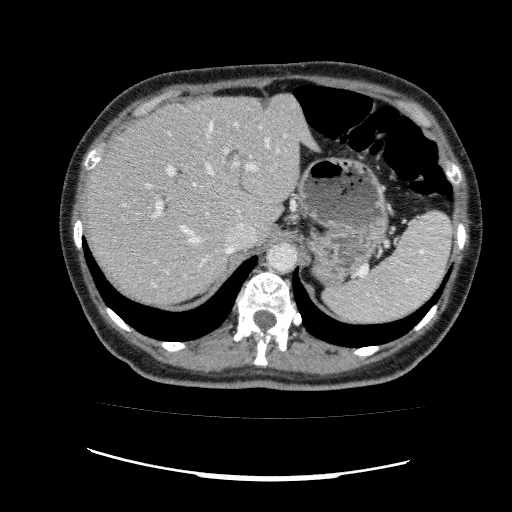
Computed tomography | Liver
<segmentation>
  <liver>region(83, 93, 321, 306)</liver>
</segmentation>